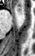

MRI slice

anterior hippocampus: 17, 7, 20, 12